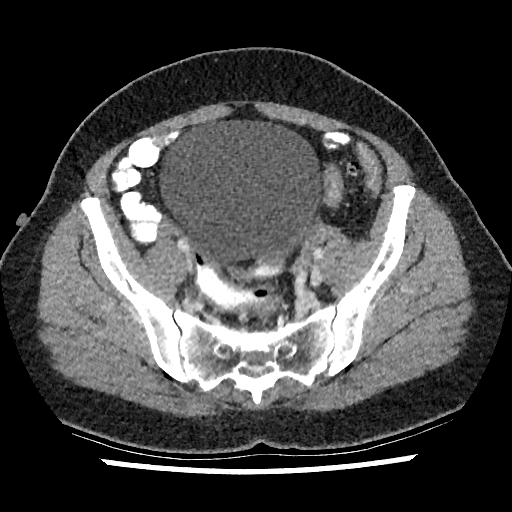

Image size 512x512; CT; Pelvis
Annotated regions:
• urinary bladder: l=160, t=120, r=321, b=266